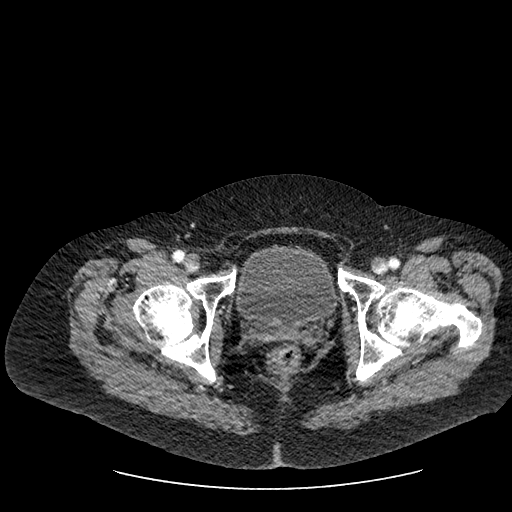 Image size 512x512, Pelvis, CT scan slice
Urinary bladder: bounding box box(232, 245, 338, 333).